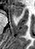

Hippocampus, MR
{
  "anterior_hippocampus": [
    "x1=11 y1=5 x2=21 y2=17"
  ]
}